Image size 512x512, CT, Field of view 409 mm wide, 5.00 mm slice spacing 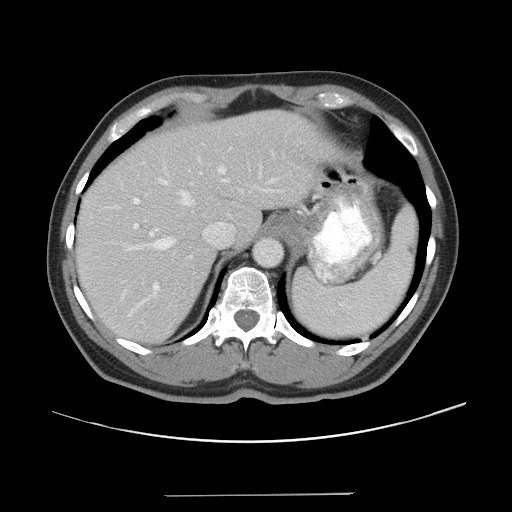 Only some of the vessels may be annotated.
14 hepatic vessel regions are located at 158 178 167 184, 150 228 158 235, 189 256 191 257, 134 224 137 228, 179 191 193 205, 134 198 138 203, 222 179 229 181, 267 179 275 183, 256 186 282 192, 199 172 201 173, 218 167 225 173, 126 245 137 250, 153 284 159 290, 154 237 174 249.